FLAIR MRI.
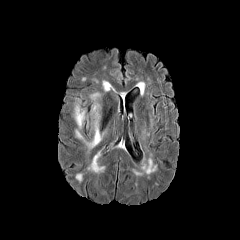
T1-weighted MR.
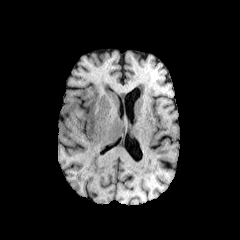
Post-contrast T1-weighted MRI.
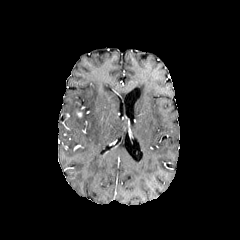
T2-weighted MR.
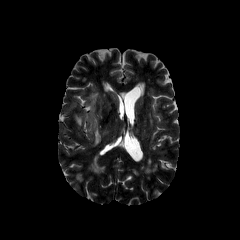
{
  "edema": [
    "(92, 121, 100, 146)",
    "(76, 114, 82, 126)"
  ]
}